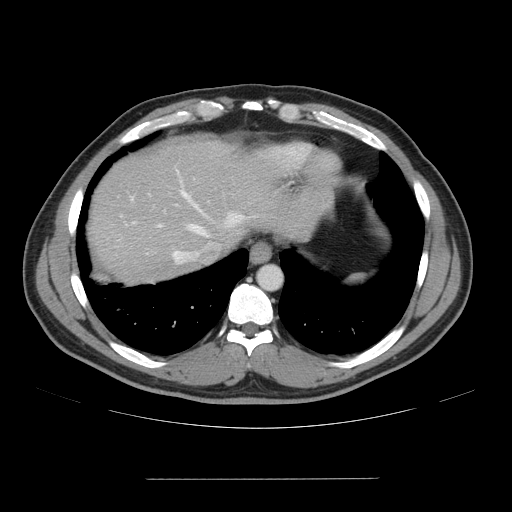 Liver; 512x512; CT slice
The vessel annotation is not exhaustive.
<segmentation>
  <hepatic_vessel>[x1=180, y1=187, x2=189, y2=198], [x1=227, y1=213, x2=243, y2=223], [x1=188, y1=225, x2=207, y2=236], [x1=131, y1=196, x2=133, y2=200], [x1=158, y1=224, x2=161, y2=226], [x1=173, y1=251, x2=179, y2=258], [x1=120, y1=215, x2=121, y2=216], [x1=193, y1=202, x2=197, y2=207]</hepatic_vessel>
</segmentation>